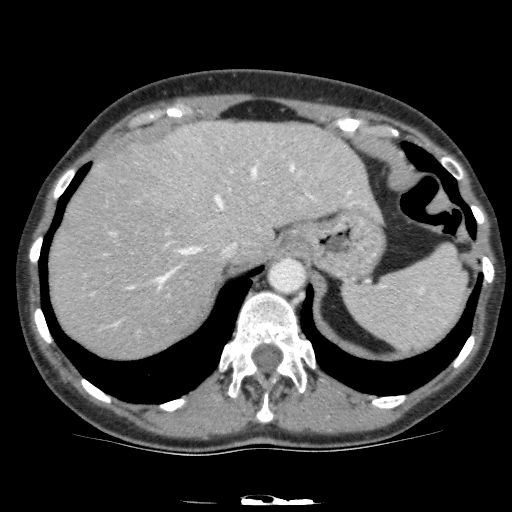

CT | Liver
Findings:
* hepatic lesion: (206, 202, 217, 211)
* liver: (49, 120, 383, 358)